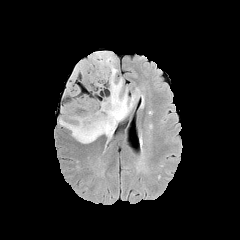
FLAIR MR.
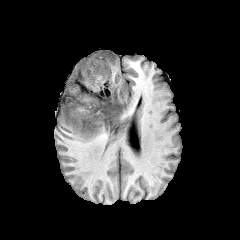
T1-weighted MR image.
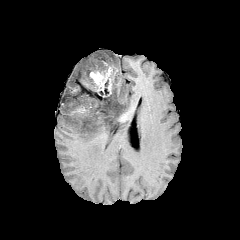
Post-contrast T1-weighted MR of the same slice.
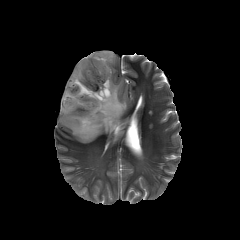
Same slice, T2-weighted MR image.
{"enhancing_tumor": ["[x1=90, y1=67, x2=111, y2=91]"], "non-enhancing_tumor_core": ["[x1=88, y1=90, x2=119, y2=125]", "[x1=91, y1=54, x2=112, y2=74]"], "edema": ["[x1=59, y1=51, x2=134, y2=143]"]}